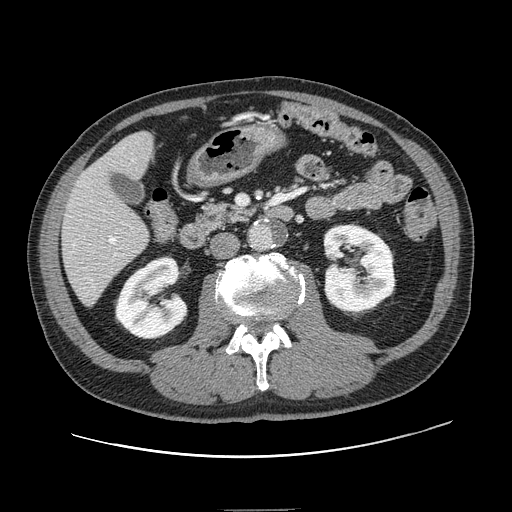 CT
Pancreas: bounding box 194:202:255:231.